FLAIR MRI.
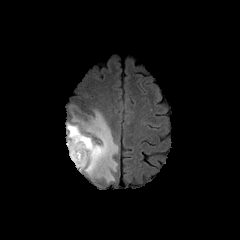
T1-weighted MR.
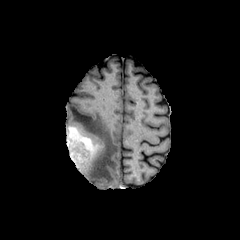
Post-contrast T1-weighted magnetic resonance.
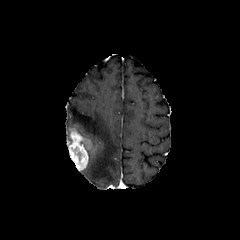
T2-weighted MRI.
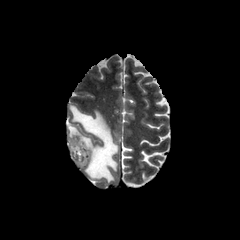
Image size 240x240.
edema: (69,105,117,182) | non-enhancing tumor core: (79,136,102,159), (67,127,80,146), (71,146,82,161) | enhancing tumor: (68,132,88,170)